Field of view 350x350 mm | CT 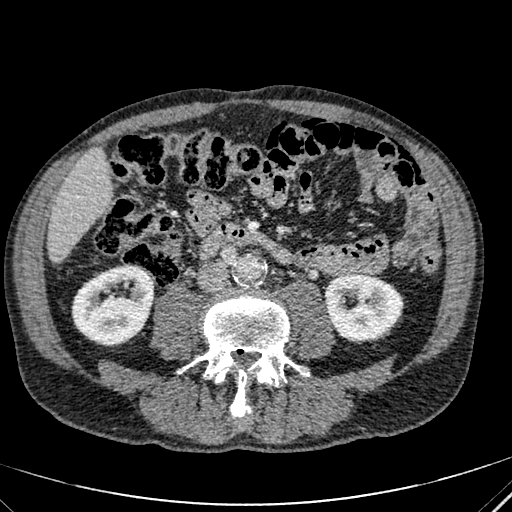 kidney: 73, 267, 152, 344; 326, 275, 402, 339 | liver: 47, 149, 110, 262